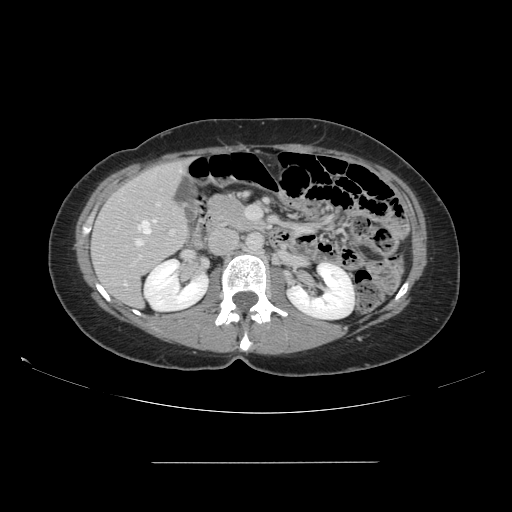

CT scan slice.
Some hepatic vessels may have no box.
Hepatic vessel: 139 255 140 258, 135 239 143 245, 124 280 126 286, 153 219 156 222, 170 230 174 234, 157 203 159 205, 138 221 150 233.